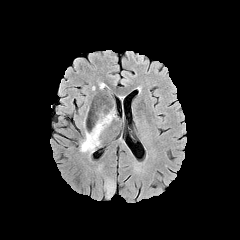
FLAIR MR.
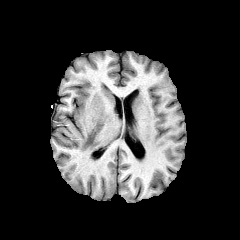
T1-weighted MR image.
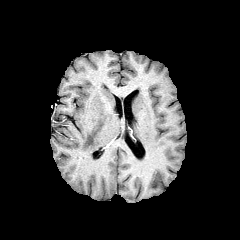
Post-contrast T1-weighted MR.
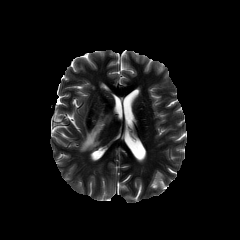
T2-weighted MRI.
Brain
Annotated regions:
• edema: [79, 110, 116, 152]